Computed tomography 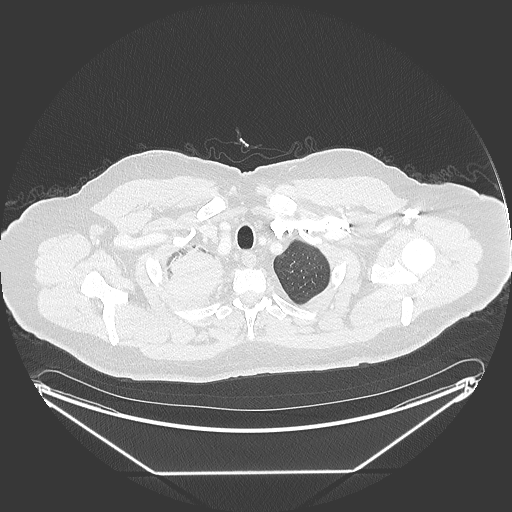

The lung tumor lies within 164,244,222,293.